Slice 19 of 42. CT slice. 512x512 px.

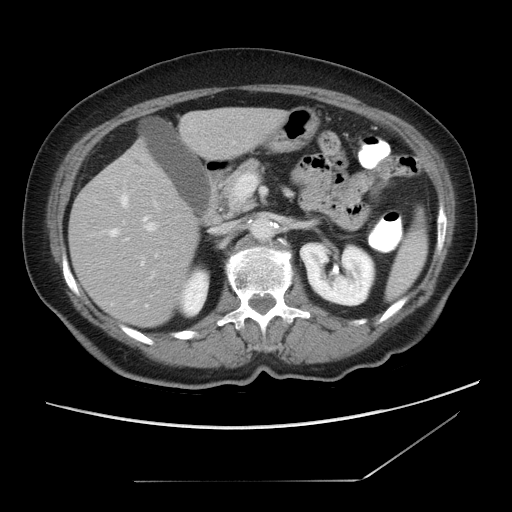

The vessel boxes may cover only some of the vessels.
Hepatic vessel at (142, 262, 144, 264), (121, 195, 128, 207), (145, 222, 155, 230), (144, 217, 147, 220), (146, 306, 147, 307), (110, 229, 119, 236).